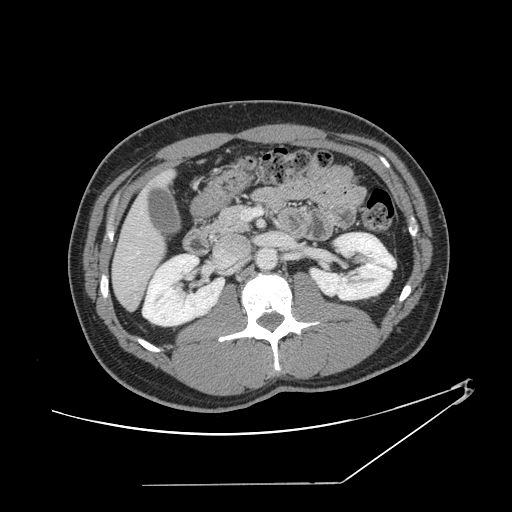 Abdomen | CT slice

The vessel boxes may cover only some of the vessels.
{
  "hepatic_vessel": [
    "<bbox>137, 252, 138, 253</bbox>"
  ]
}